MRI | Image size 32x52

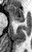
anterior hippocampus: x1=7 y1=5 x2=24 y2=21